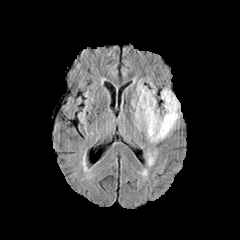
FLAIR MRI.
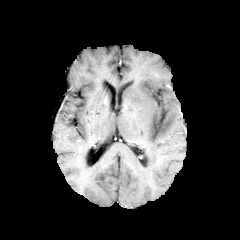
T1-weighted MR.
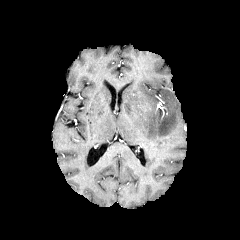
Post-contrast T1-weighted MR image of the same slice.
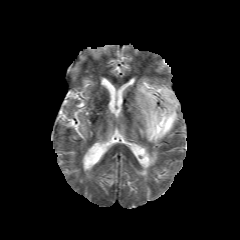
Same slice, T2-weighted MRI.
240x240 px
<segmentation>
  <edema>{"x1": 135, "y1": 80, "x2": 180, "y2": 142}</edema>
</segmentation>